CT slice, Field of view 402x402 mm
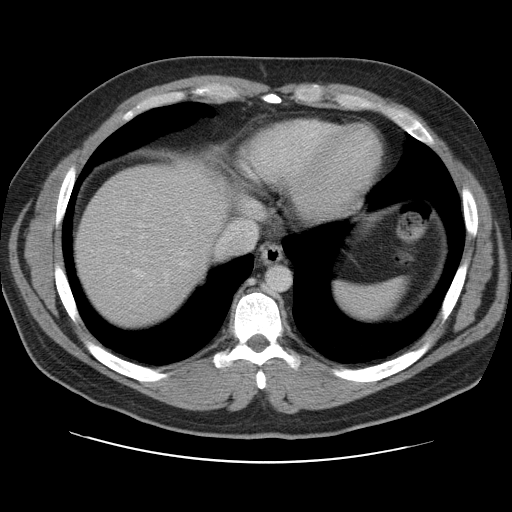 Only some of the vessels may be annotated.
<segmentation>
  <hepatic_vessel>x1=165 y1=275 x2=166 y2=279, x1=216 y1=216 x2=223 y2=219, x1=134 y1=269 x2=143 y2=276, x1=126 y1=251 x2=128 y2=253, x1=149 y1=283 x2=151 y2=284</hepatic_vessel>
</segmentation>